Slice index 221, CT image, Image size 512x512, Abdomen
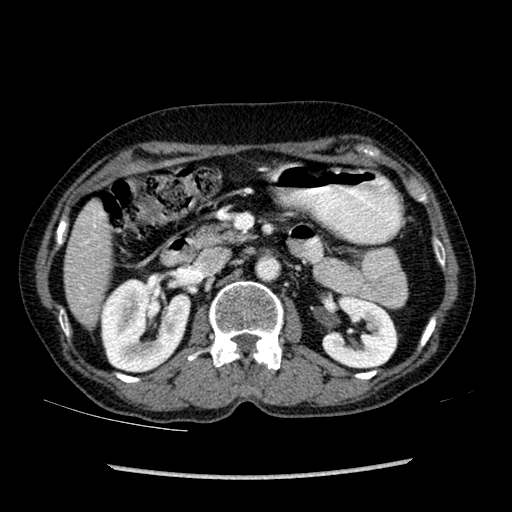 2 kidney regions appear at 102 275 189 371, 321 298 395 367. The liver is located at 64 210 110 321.